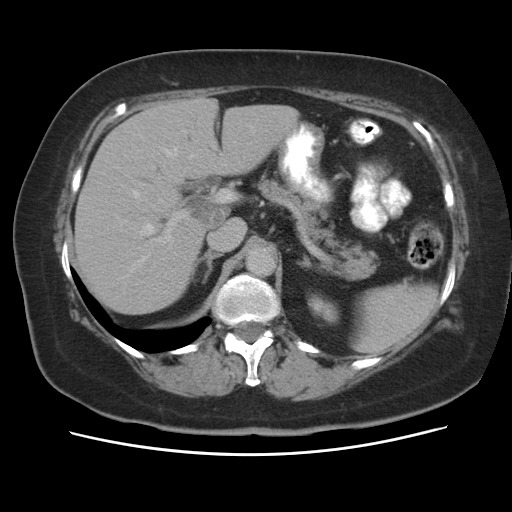
CT scan slice

Pancreas: bounding box 256,177,381,277.